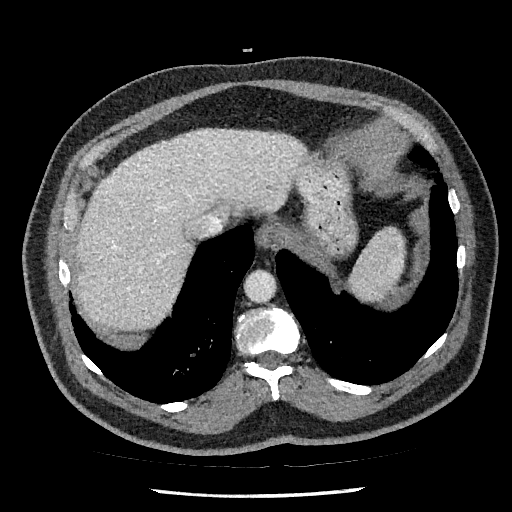 Abdomen; CT image

The liver is located at (76,130,304,330).